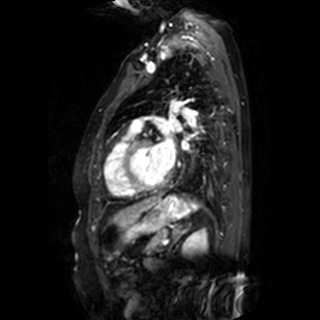 Cardiac. MR image.

{
  "left_atrium": [
    "(x1=154, y1=139, x2=175, y2=167)"
  ]
}